Brain. 240x240.
FLAIR MRI.
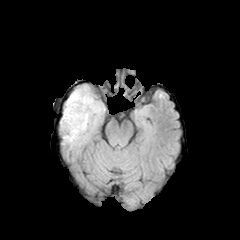
T1-weighted MR image.
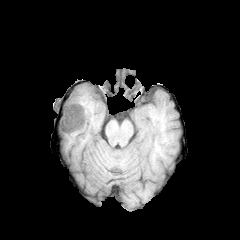
Post-contrast T1-weighted MR.
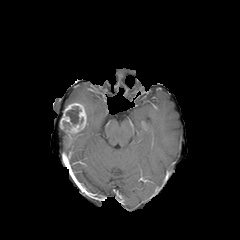
T2-weighted MR image.
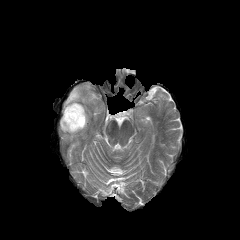
The edema is at (left=62, top=85, right=105, bottom=150). The enhancing tumor lies within (left=60, top=103, right=87, bottom=133). The non-enhancing tumor core appears at (left=66, top=106, right=80, bottom=124).